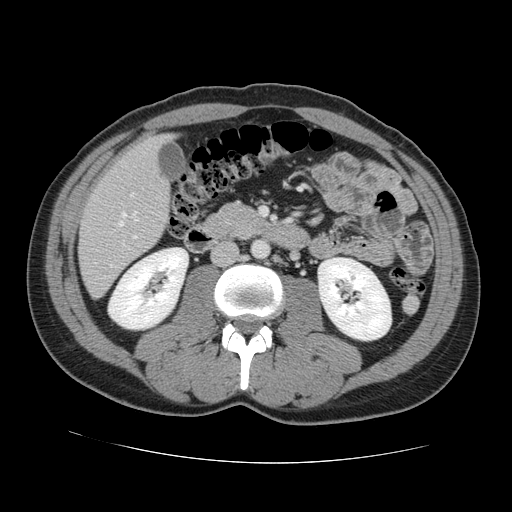 CT slice, Liver

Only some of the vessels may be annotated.
Annotated regions:
- hepatic vessel: (left=109, top=264, right=112, bottom=266), (left=130, top=193, right=133, bottom=196), (left=133, top=235, right=136, bottom=238), (left=122, top=212, right=125, bottom=216), (left=118, top=221, right=122, bottom=225), (left=132, top=212, right=137, bottom=220), (left=156, top=197, right=157, bottom=198)